FLAIR magnetic resonance.
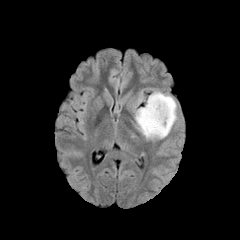
T1-weighted magnetic resonance.
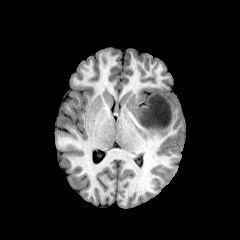
Post-contrast T1-weighted MR.
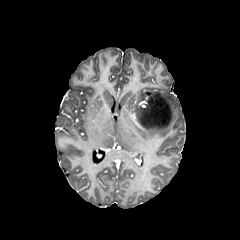
T2-weighted MR.
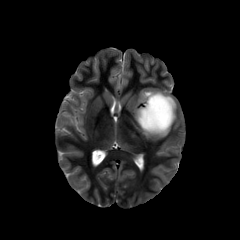
non-enhancing_tumor_core:
  - 134 93 170 128
edema:
  - 133 87 177 141